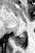 MR image
Posterior hippocampus at rect(13, 33, 26, 45).